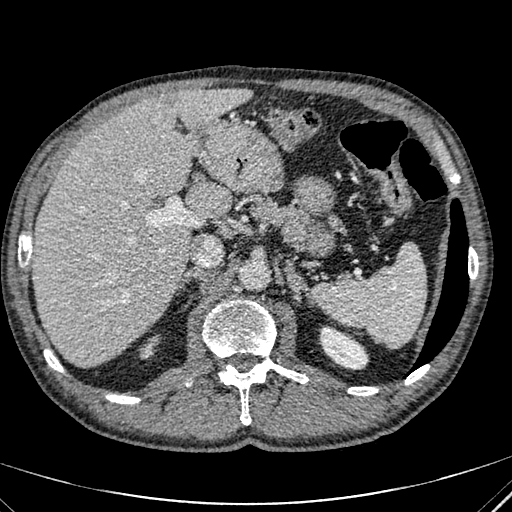
CT image, Abdomen

The liver lesion is at region(157, 93, 180, 107). 2 liver regions are located at region(185, 181, 232, 218); region(33, 88, 252, 365). The kidney is at region(321, 328, 366, 368).